512x512 px. Computed tomography. 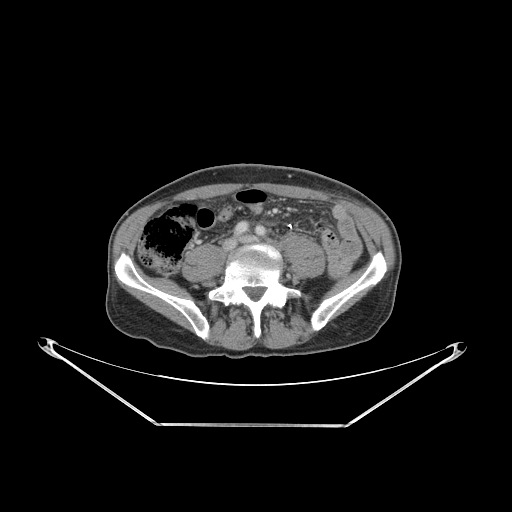
3 bone regions appear at bbox=[311, 252, 386, 329]; bbox=[115, 253, 208, 338]; bbox=[209, 245, 299, 336].